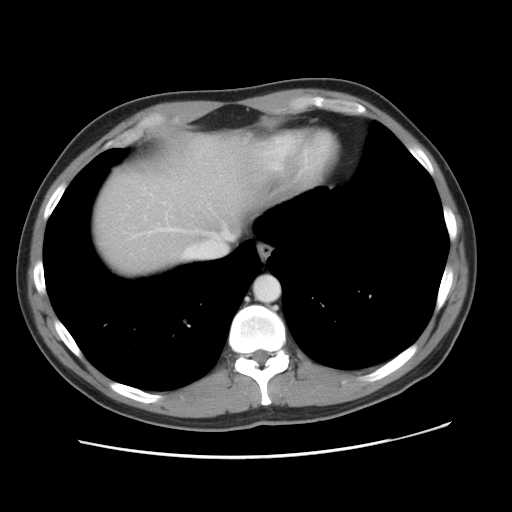

Liver; CT image; 512x512
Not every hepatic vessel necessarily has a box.
6 hepatic vessel regions appear at (193,245,195,247), (203,232,220,242), (145,225,187,234), (132,235,137,236), (187,247,191,250), (223,229,231,238).